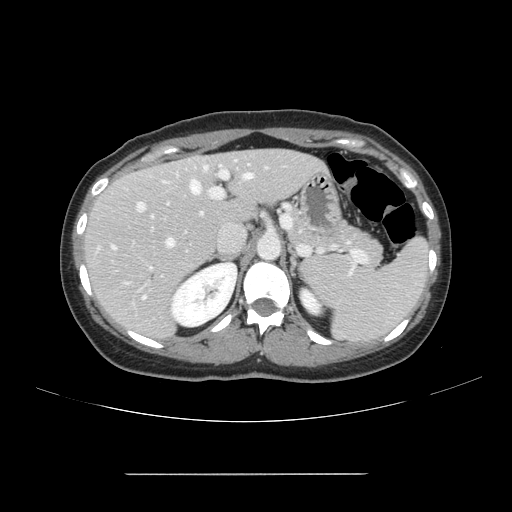 Liver | CT
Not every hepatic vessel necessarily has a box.
<segmentation>
  <hepatic_vessel>(left=244, top=173, right=252, bottom=178), (left=210, top=187, right=223, bottom=198), (left=151, top=216, right=153, bottom=217), (left=143, top=296, right=145, bottom=298), (left=219, top=165, right=220, bottom=167), (left=112, top=246, right=115, bottom=249), (left=219, top=170, right=228, bottom=178), (left=163, top=181, right=167, bottom=182), (left=204, top=165, right=207, bottom=170), (left=137, top=202, right=144, bottom=210), (left=190, top=180, right=200, bottom=193), (left=200, top=212, right=202, bottom=214), (left=98, top=247, right=99, bottom=249), (left=166, top=238, right=173, bottom=246)</hepatic_vessel>
</segmentation>